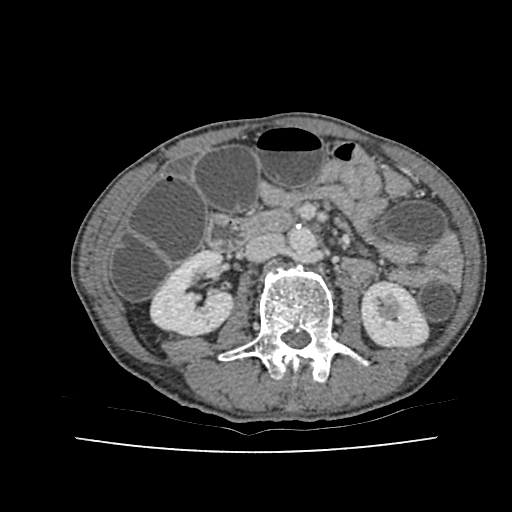 Abdomen, CT

Kidney = box=[151, 251, 232, 335]; box=[362, 283, 427, 346].